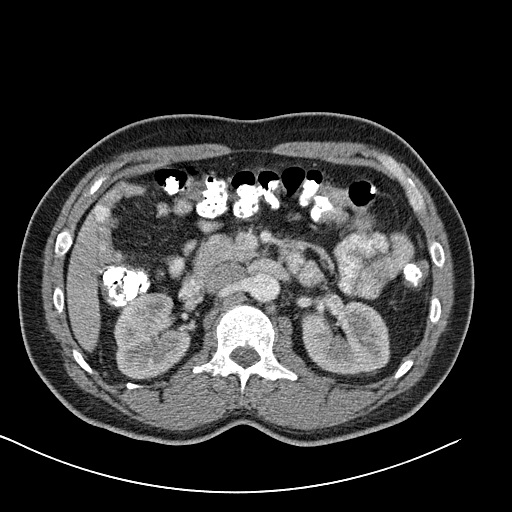 Computed tomography
• colon tumor: rect(322, 186, 347, 223)